CT scan slice. Slice index 161. Image width 350 mm. 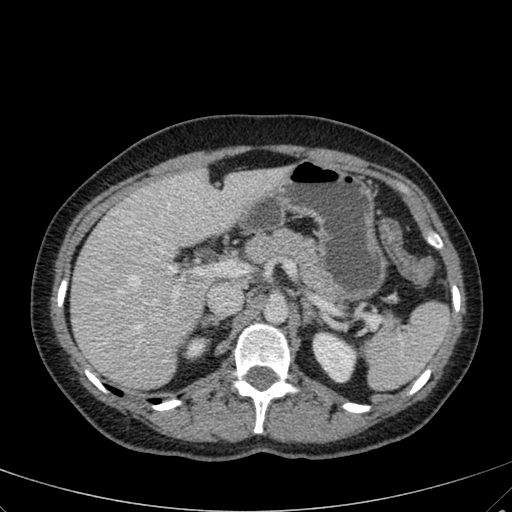
The liver lies within left=70, top=167, right=289, bottom=387. 2 kidney regions are bounded by left=189, top=342, right=202, bottom=354; left=314, top=334, right=354, bottom=380.